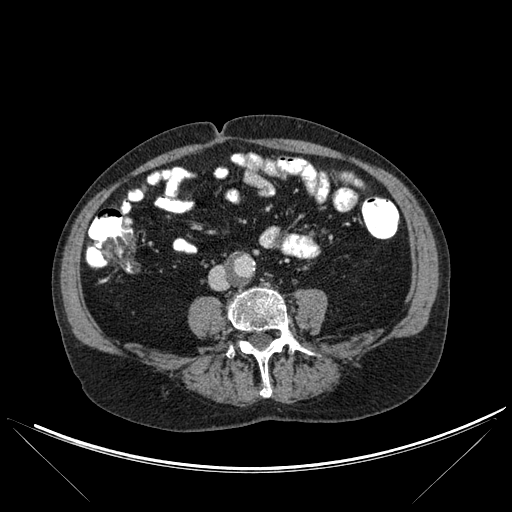

CT slice

bone:
  - x1=226, y1=288, x2=305, y2=396